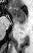
MRI, 33x53 px

The anterior hippocampus lies within x1=9, y1=7, x2=26, y2=20. The posterior hippocampus is bounded by x1=19, y1=21, x2=24, y2=23.